FLAIR MRI.
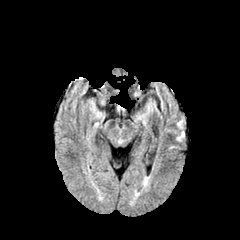
T1-weighted MRI.
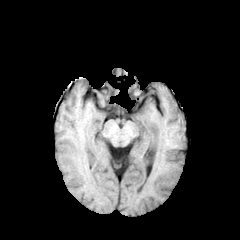
Post-contrast T1-weighted MR image.
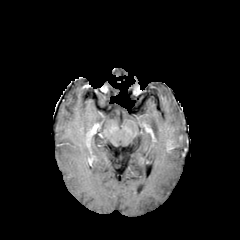
T2-weighted magnetic resonance.
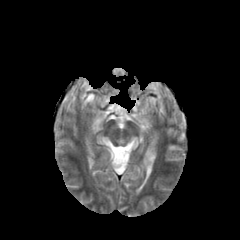
edema:
  - (left=136, top=113, right=147, bottom=123)